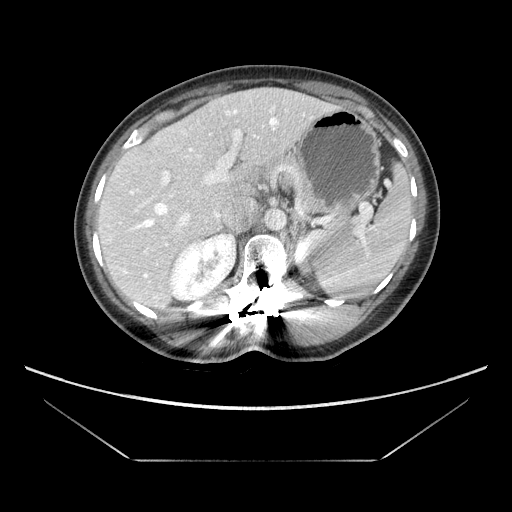
Liver, CT slice

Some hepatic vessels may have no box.
* hepatic vessel: x1=145, y1=251, x2=146, y2=252; x1=176, y1=212, x2=190, y2=230; x1=213, y1=212, x2=219, y2=217; x1=165, y1=243, x2=166, y2=245; x1=156, y1=205, x2=165, y2=213; x1=202, y1=130, x2=240, y2=185; x1=162, y1=172, x2=169, y2=183; x1=141, y1=201, x2=147, y2=205